FLAIR magnetic resonance.
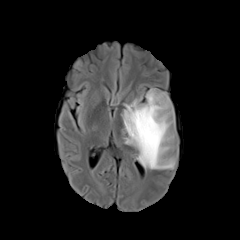
T1-weighted MR.
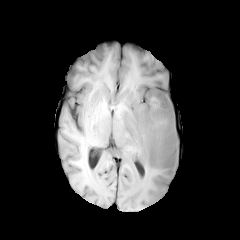
Post-contrast T1-weighted MR image.
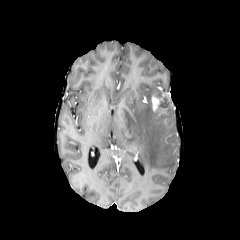
T2-weighted MR.
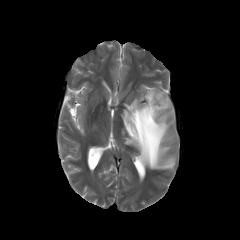
Head; 240x240 px
The enhancing tumor lies within (152, 96, 159, 110). The edema appears at (120, 85, 178, 173). The non-enhancing tumor core appears at (150, 88, 174, 117).